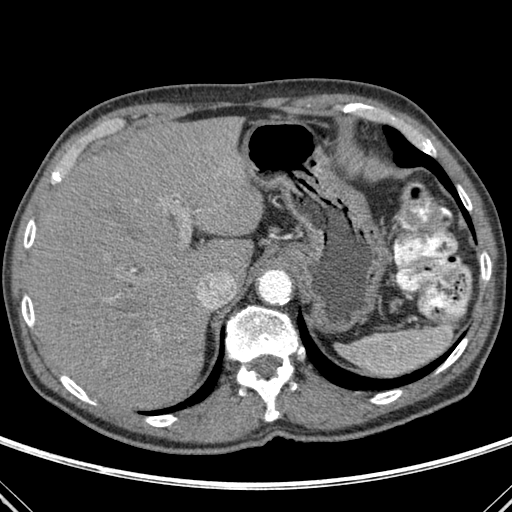 CT slice
Bone: rect(480, 252, 491, 281); rect(145, 415, 176, 426); rect(226, 306, 304, 421); rect(60, 376, 94, 404); rect(437, 338, 467, 372); rect(370, 390, 401, 404); rect(52, 171, 61, 182); rect(24, 220, 35, 248); rect(414, 134, 435, 154); rect(22, 295, 34, 326); rect(458, 186, 472, 210).
Lung: rect(141, 328, 223, 415); rect(298, 312, 463, 389); rect(383, 125, 474, 236).
Liver: rect(27, 116, 263, 410).